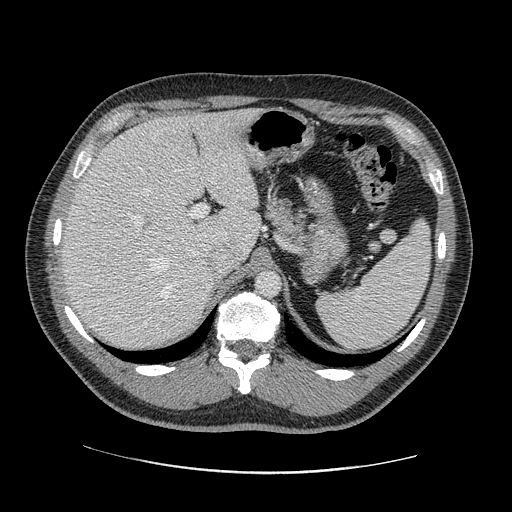 Computed tomography.
pancreas: region(263, 194, 314, 248)